CT scan slice. Image width 496 mm. Image size 512x512.

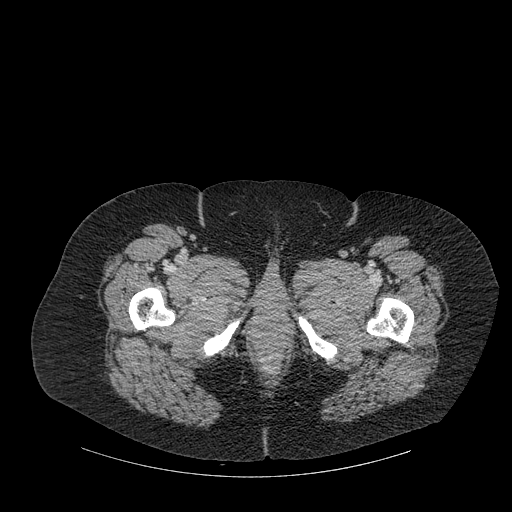 4 bone regions appear at bbox(203, 320, 238, 355); bbox(299, 317, 336, 359); bbox(129, 288, 174, 329); bbox(367, 298, 413, 342).